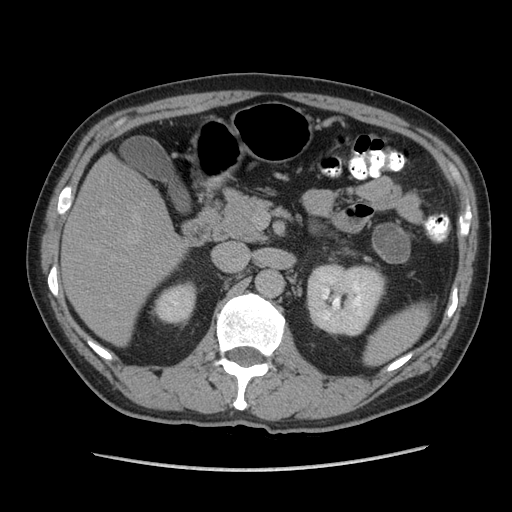

Image size 512x512; CT slice
<segmentation>
  <pancreas>box(210, 190, 271, 243)</pancreas>
</segmentation>